Head
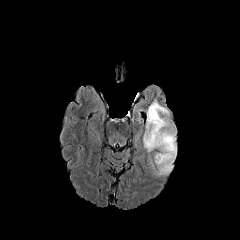
FLAIR MR.
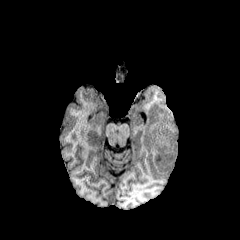
T1-weighted magnetic resonance of the same slice.
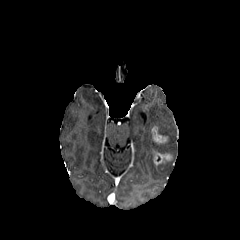
Post-contrast T1-weighted MR image of the same slice.
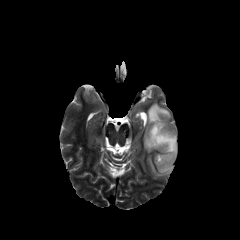
T2-weighted MRI.
<segmentation>
  <edema>bbox=[142, 101, 176, 175]</edema>
  <enhancing_tumor>bbox=[153, 151, 172, 166]; bbox=[150, 124, 169, 144]</enhancing_tumor>
</segmentation>